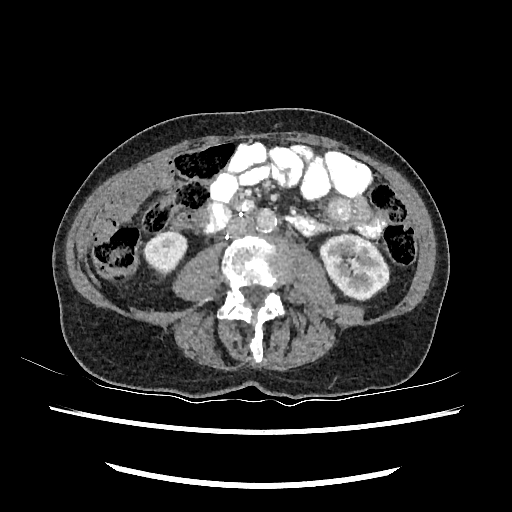

Computed tomography.
2 kidney regions are bounded by (145, 231, 186, 269), (321, 233, 388, 298).